Field of view 434x434 mm; Abdomen; CT slice 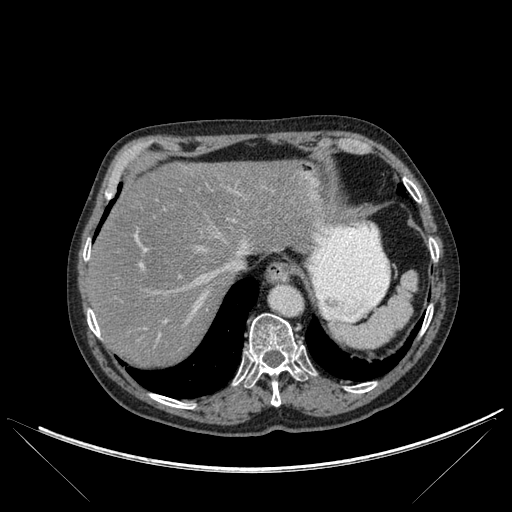

liver: (x1=88, y1=160, x2=314, y2=367) | lung: (x1=397, y1=184, x2=405, y2=195), (x1=306, y1=318, x2=422, y2=380), (x1=97, y1=200, x2=114, y2=231), (x1=126, y1=277, x2=258, y2=398) | bone: (x1=421, y1=305, x2=432, y2=333), (x1=345, y1=382, x2=376, y2=393), (x1=83, y1=242, x2=90, y2=260), (x1=233, y1=314, x2=315, y2=406), (x1=87, y1=309, x2=100, y2=336), (x1=150, y1=394, x2=193, y2=408), (x1=429, y1=238, x2=438, y2=260), (x1=403, y1=177, x2=421, y2=201)